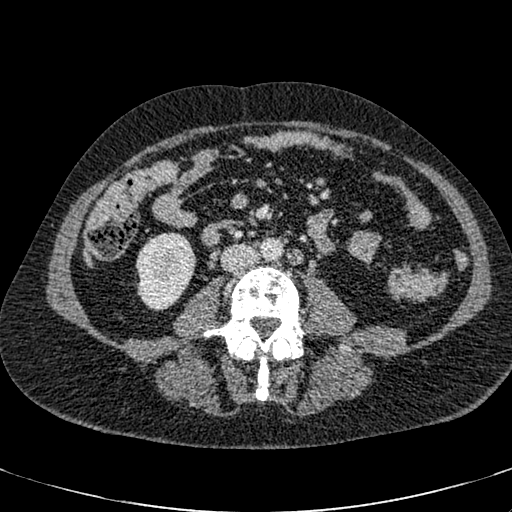
CT image

Kidney: (left=136, top=233, right=194, bottom=309).
Liver: (left=82, top=244, right=94, bottom=269).